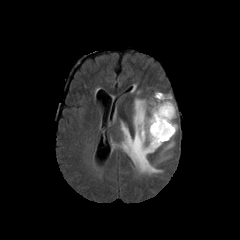
FLAIR MR image.
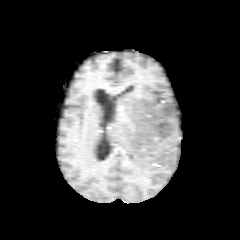
T1-weighted MRI.
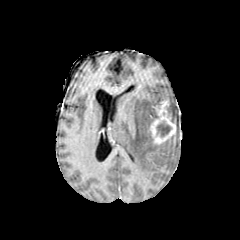
Same slice, post-contrast T1-weighted MRI.
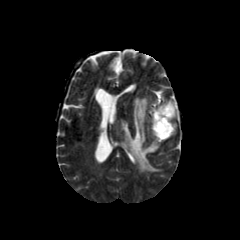
Same slice, T2-weighted MRI.
240x240 px.
* non-enhancing tumor core: {"x1": 157, "y1": 121, "x2": 171, "y2": 137}
* enhancing tumor: {"x1": 148, "y1": 97, "x2": 176, "y2": 143}
* edema: {"x1": 154, "y1": 92, "x2": 176, "y2": 121}, {"x1": 120, "y1": 99, "x2": 162, "y2": 174}